Computed tomography, Field of view 432x432 mm, 512x512 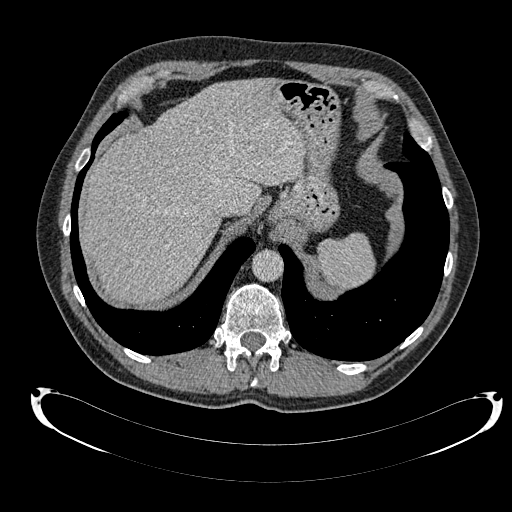 Liver — left=85, top=78, right=304, bottom=303.